Computed tomography | Slice 101/771
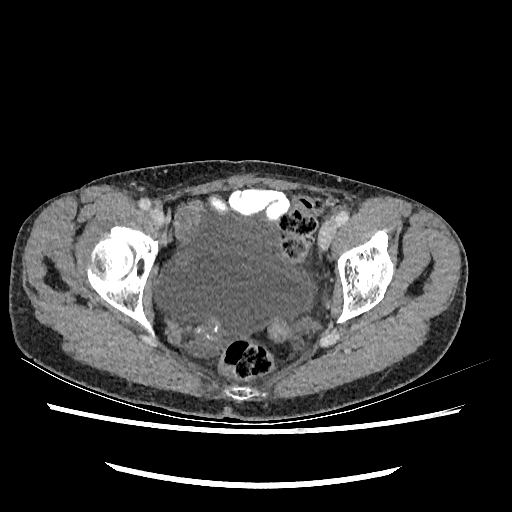
The urinary bladder is located at region(156, 206, 317, 341).